Field of view 451x451 mm | Liver | CT image
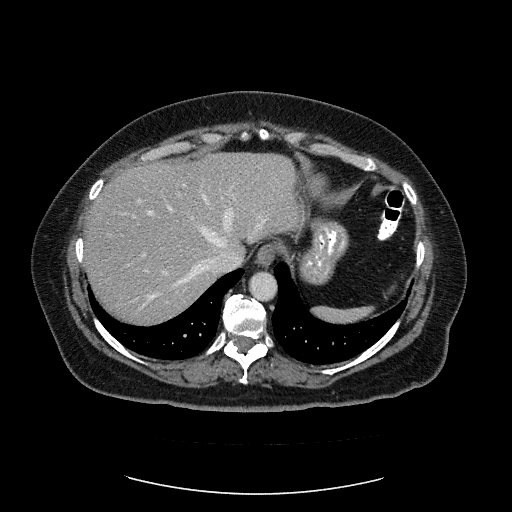

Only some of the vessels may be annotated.
Most prominent 15 of 23 hepatic vessel regions = left=282, top=225, right=291, bottom=228; left=142, top=253, right=145, bottom=256; left=162, top=271, right=168, bottom=274; left=223, top=208, right=232, bottom=229; left=148, top=211, right=153, bottom=214; left=174, top=271, right=196, bottom=286; left=199, top=259, right=212, bottom=270; left=138, top=200, right=141, bottom=203; left=147, top=293, right=158, bottom=301; left=254, top=219, right=267, bottom=235; left=193, top=266, right=196, bottom=269; left=168, top=206, right=172, bottom=210; left=249, top=234, right=252, bottom=237; left=203, top=194, right=208, bottom=203; left=201, top=227, right=224, bottom=245.